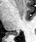 MRI slice | 36x42 px
Posterior hippocampus = left=9, top=32, right=18, bottom=36.